FLAIR MR image.
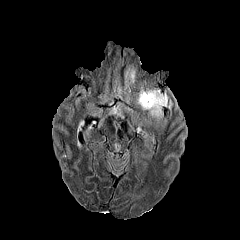
T1-weighted magnetic resonance.
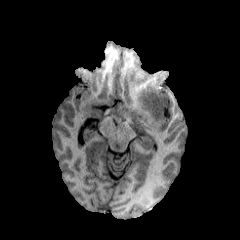
Post-contrast T1-weighted MR.
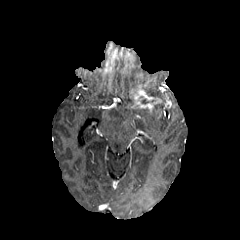
T2-weighted MR.
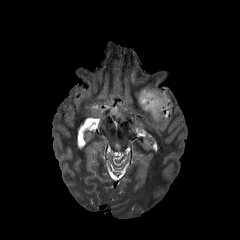
Image size 240x240
3 edema regions appear at <bbox>144, 88, 168, 97</bbox>, <bbox>148, 106, 163, 117</bbox>, <bbox>125, 67, 136, 86</bbox>. The enhancing tumor appears at <bbox>133, 90, 161, 110</bbox>.